Slice 125/155; Head
FLAIR MR image.
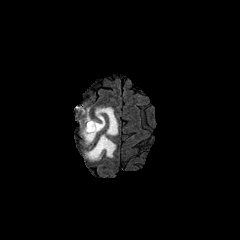
T1-weighted MR.
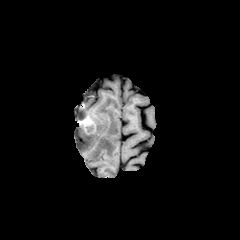
Post-contrast T1-weighted MR.
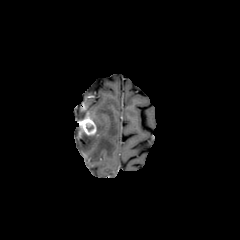
T2-weighted magnetic resonance.
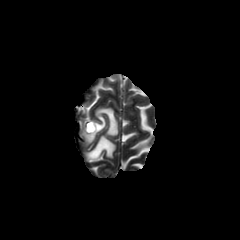
<segmentation>
  <edema>79 106 117 161</edema>
  <enhancing_tumor>79 113 96 135</enhancing_tumor>
</segmentation>